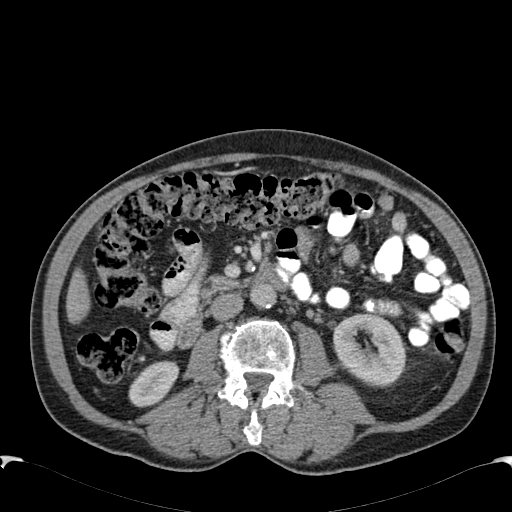
Abdomen | CT slice
2 kidney regions are located at <bbox>129, 362, 178, 406</bbox>, <bbox>333, 313, 405, 385</bbox>. The liver is bounded by <bbox>67, 270, 89, 322</bbox>.